Slice 45 of 155; Image size 240x240; Head
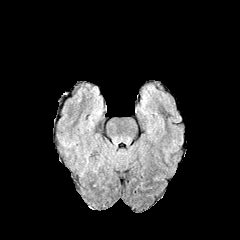
FLAIR MRI.
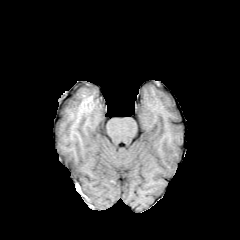
T1-weighted MR.
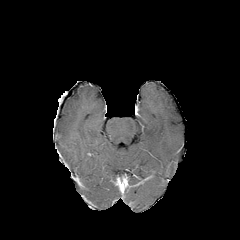
Post-contrast T1-weighted MR.
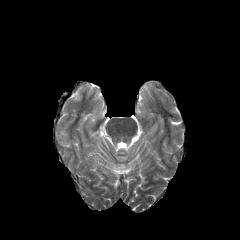
T2-weighted MR image of the same slice.
edema: 90,149,105,173